Image size 240x240. Field of view 240 mm wide, 1.00 mm slice spacing.
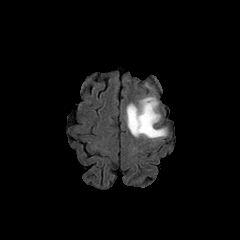
FLAIR MR.
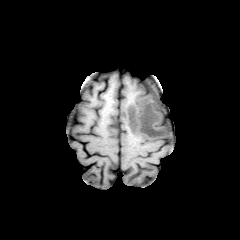
T1-weighted MR.
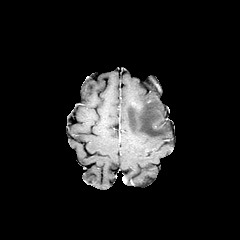
Same slice, post-contrast T1-weighted MRI.
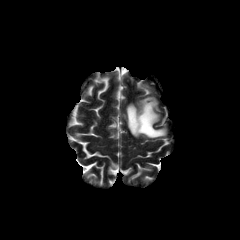
T2-weighted MR of the same slice.
Annotated regions:
* edema: x1=126, y1=96, x2=167, y2=139